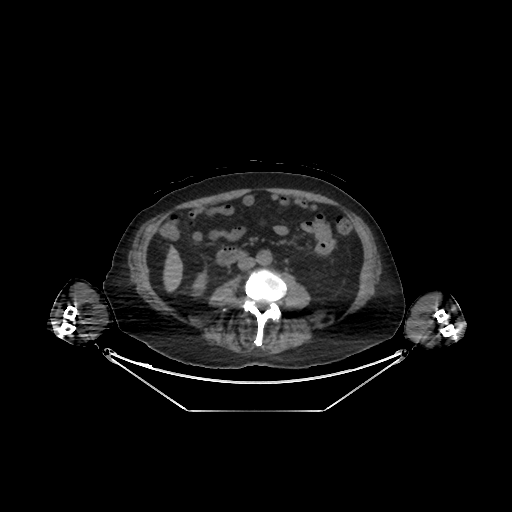

CT; 512x512 px
Liver — [x1=163, y1=246, x2=182, y2=291].
Kidney — [x1=185, y1=268, x2=211, y2=298].